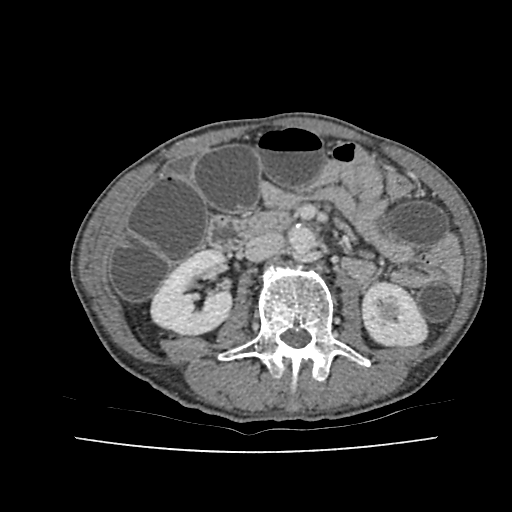
Abdomen | CT slice | 512x512 px

<segmentation>
  <kidney>{"x1": 363, "y1": 283, "x2": 426, "y2": 345}, {"x1": 151, "y1": 250, "x2": 231, "y2": 334}</kidney>
</segmentation>